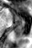
MRI slice | Hippocampus

Segmented structures:
- posterior hippocampus: bbox(14, 22, 24, 37)
- anterior hippocampus: bbox(12, 13, 24, 21)